Slice index 26; CT scan slice; Image width 410 mm 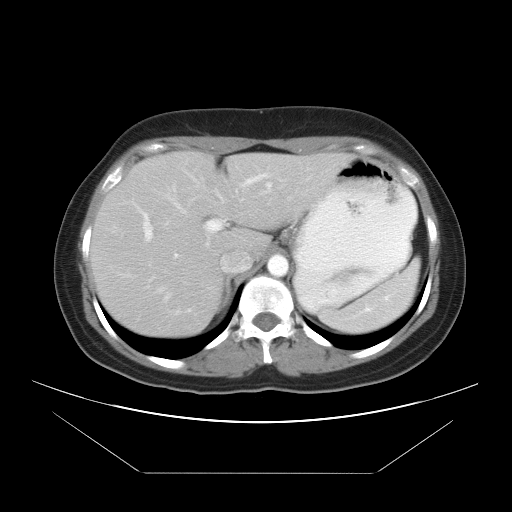 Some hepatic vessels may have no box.
Annotated regions:
* hepatic vessel: {"x1": 207, "y1": 220, "x2": 221, "y2": 231}, {"x1": 139, "y1": 209, "x2": 152, "y2": 240}, {"x1": 266, "y1": 182, "x2": 271, "y2": 191}, {"x1": 245, "y1": 174, "x2": 264, "y2": 183}, {"x1": 175, "y1": 254, "x2": 177, "y2": 257}